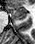 Magnetic resonance | Hippocampus
The anterior hippocampus appears at [7, 6, 26, 19].